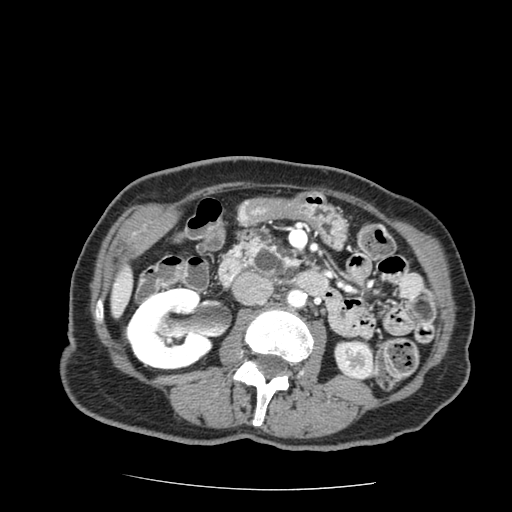
Abdomen | 512x512 | Computed tomography
The pancreas is bounded by bbox(245, 232, 304, 285). The pancreatic tumor appears at bbox(253, 246, 296, 278).